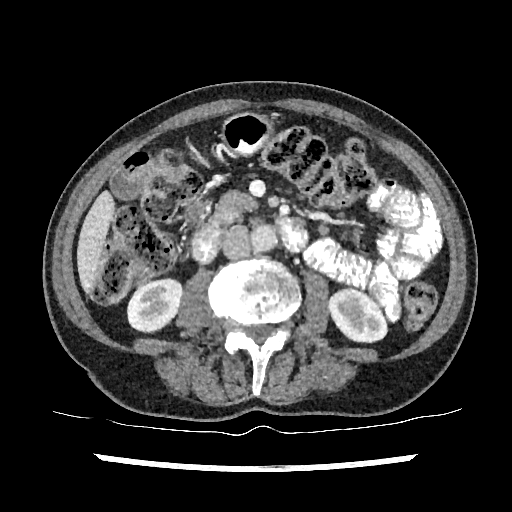

Abdomen, CT slice
Liver = box=[78, 191, 112, 292].
Kidney = box=[128, 280, 181, 330]; box=[330, 290, 386, 341].